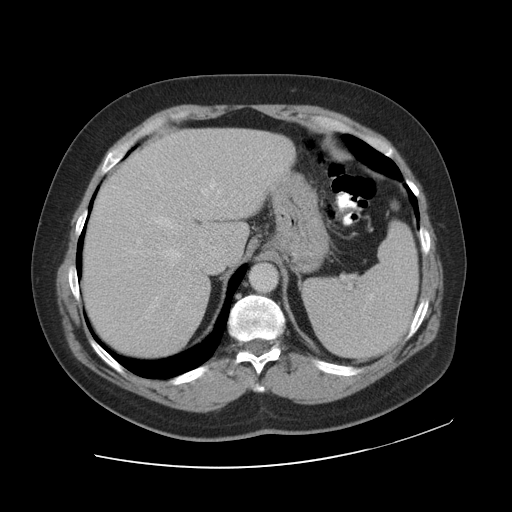

512x512 px, Abdomen, CT scan slice
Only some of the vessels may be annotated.
[15/17] hepatic vessel: (x1=188, y1=260, x2=190, y2=265), (x1=202, y1=232, x2=206, y2=234), (x1=242, y1=167, x2=246, y2=169), (x1=250, y1=178, x2=252, y2=180), (x1=151, y1=217, x2=171, y2=227), (x1=253, y1=164, x2=255, y2=166), (x1=148, y1=253, x2=153, y2=254), (x1=141, y1=204, x2=144, y2=209), (x1=170, y1=225, x2=181, y2=233), (x1=258, y1=146, x2=272, y2=161), (x1=161, y1=249, x2=180, y2=265), (x1=150, y1=303, x2=158, y2=310), (x1=202, y1=180, x2=215, y2=195), (x1=216, y1=190, x2=220, y2=197), (x1=136, y1=239, x2=141, y2=243) | liver tumor: (x1=183, y1=170, x2=195, y2=181)